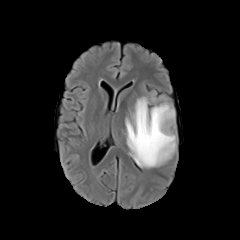
FLAIR MRI.
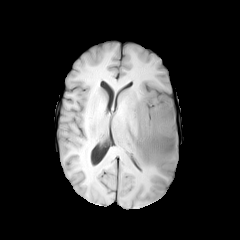
T1-weighted MR image of the same slice.
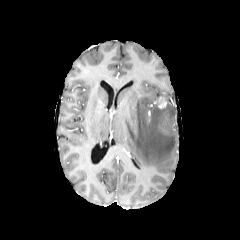
Post-contrast T1-weighted MR image of the same slice.
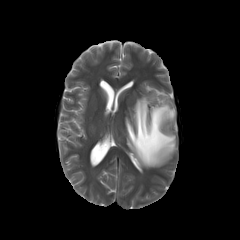
Same slice, T2-weighted MR image.
Segmented structures:
- non-enhancing tumor core: (left=155, top=96, right=170, bottom=109)
- edema: (left=122, top=89, right=178, bottom=169)